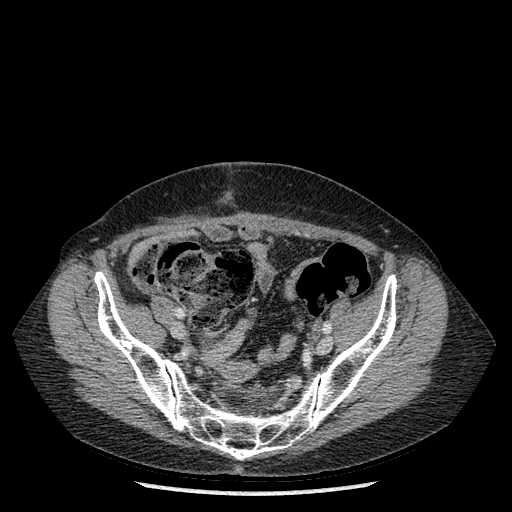
CT
{"bone": ["box(94, 271, 396, 460)"]}